240x240 px, Slice 118 of 155, Brain
FLAIR MR.
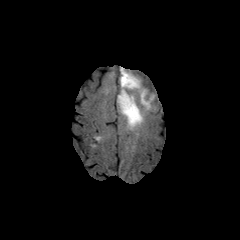
T1-weighted magnetic resonance.
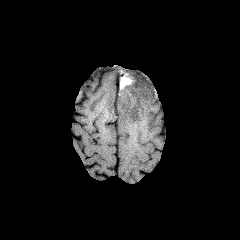
Post-contrast T1-weighted magnetic resonance.
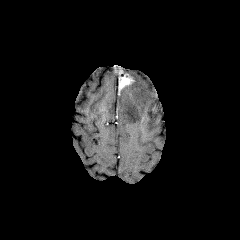
T2-weighted MR image.
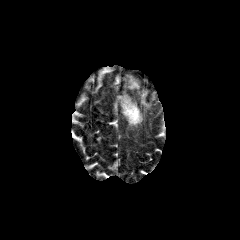
Edema: rect(116, 68, 153, 129).
Enhancing tumor: rect(119, 75, 133, 87).